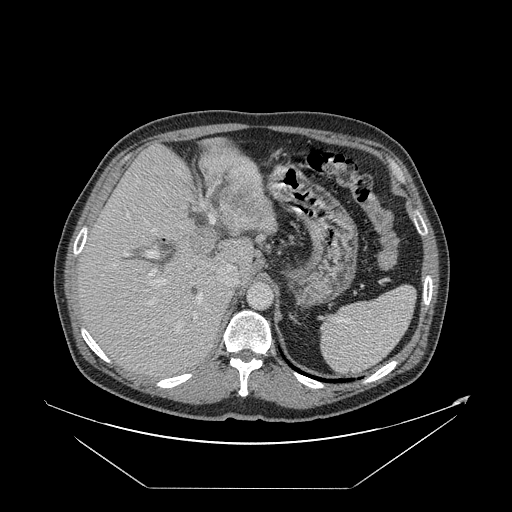 CT slice. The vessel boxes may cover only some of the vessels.
* liver tumor: 191 183 257 245
* hepatic vessel: 146 229 156 233, 192 312 196 318, 147 298 156 304, 149 269 166 286, 176 325 180 329, 193 208 195 209, 182 206 186 208, 123 251 128 256, 196 292 202 303, 217 181 219 183, 207 188 212 196, 146 248 158 258, 200 196 205 208, 211 264 238 285